240x240 px, Brain
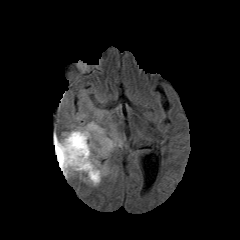
FLAIR MRI.
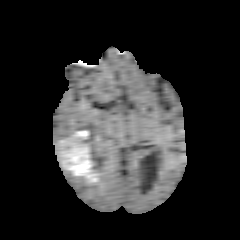
T1-weighted MR image of the same slice.
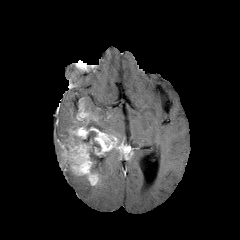
Post-contrast T1-weighted magnetic resonance.
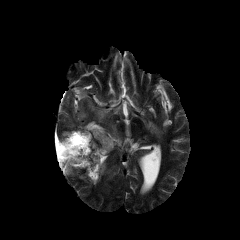
T2-weighted MR of the same slice.
Non-enhancing tumor core — 55 138 63 166, 61 164 71 172, 89 150 104 171, 73 131 96 143.
Edema — 103 148 120 159, 85 110 126 146, 60 130 71 141, 63 171 89 183, 96 161 111 184.
Enhancing tumor — 57 126 124 184.